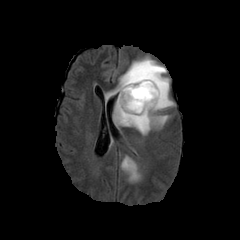
FLAIR MR.
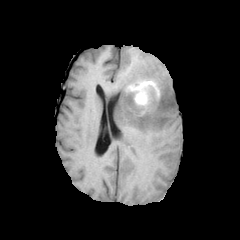
T1-weighted MR image.
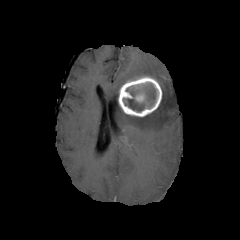
Post-contrast T1-weighted MR image.
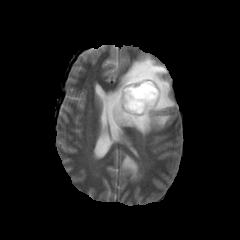
Same slice, T2-weighted MRI.
Head, 240x240 px
The enhancing tumor is bounded by bbox=[119, 76, 162, 116]. 2 edema regions appear at bbox=[121, 156, 138, 179]; bbox=[114, 58, 173, 135]. 2 non-enhancing tumor core regions are located at bbox=[158, 82, 164, 107]; bbox=[125, 85, 155, 111].